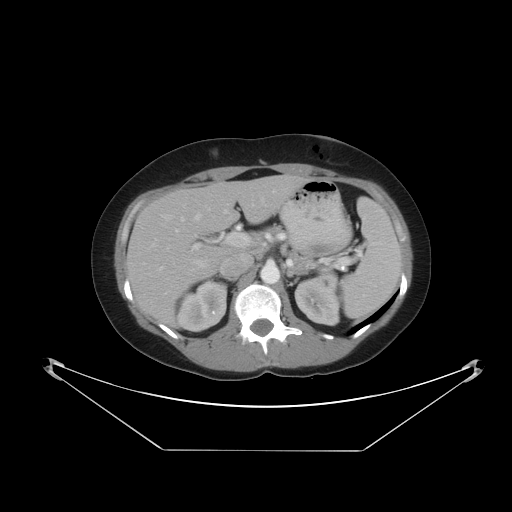 Liver, CT slice

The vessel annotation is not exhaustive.
hepatic vessel: (272,190,274,192), (181,218,183,220), (283,188,284,190), (223,210,227,212), (159,267,162,270), (195,214,200,219), (208,208,209,210), (261,198,263,202), (195,260,205,266), (192,244,200,249), (176,230,177,231)